Brain, Field of view 240 mm wide, 1.00 mm slice spacing
FLAIR MR.
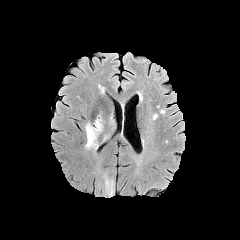
T1-weighted magnetic resonance.
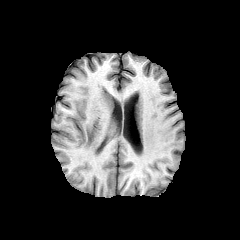
Post-contrast T1-weighted MRI.
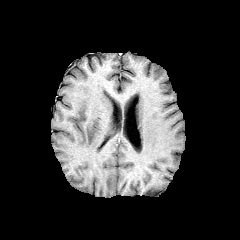
T2-weighted magnetic resonance.
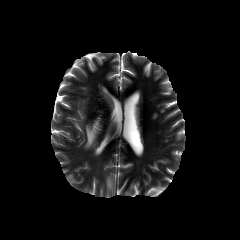
Edema = 85:115:102:149.